Slice 76 of 109 | Image size 512x512 | CT slice
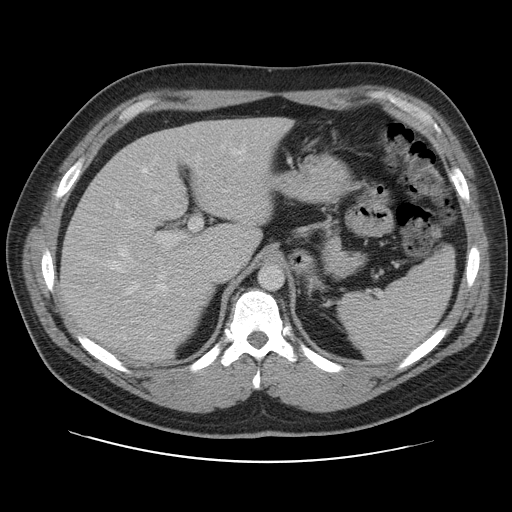
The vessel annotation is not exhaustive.
The largest 15 hepatic vessel regions (of 23) are located at left=254, top=205, right=266, bottom=208; left=246, top=213, right=253, bottom=215; left=149, top=221, right=156, bottom=227; left=107, top=260, right=122, bottom=271; left=244, top=248, right=250, bottom=252; left=126, top=283, right=138, bottom=293; left=147, top=230, right=181, bottom=246; left=249, top=222, right=253, bottom=225; left=227, top=212, right=232, bottom=216; left=87, top=256, right=94, bottom=258; left=259, top=212, right=265, bottom=216; left=188, top=217, right=202, bottom=231; left=211, top=224, right=223, bottom=236; left=221, top=189, right=227, bottom=191; left=118, top=245, right=127, bottom=256.